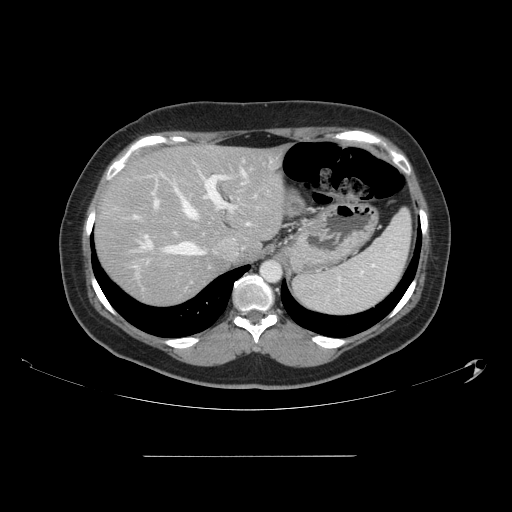

512x512, CT scan slice, Liver

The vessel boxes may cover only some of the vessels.
<segmentation>
  <hepatic_vessel>(155, 201, 157, 207), (135, 217, 138, 218), (164, 242, 203, 254), (175, 188, 196, 217), (247, 223, 248, 224), (229, 205, 233, 209), (205, 175, 227, 207), (142, 235, 152, 249), (241, 169, 244, 174)</hepatic_vessel>
</segmentation>